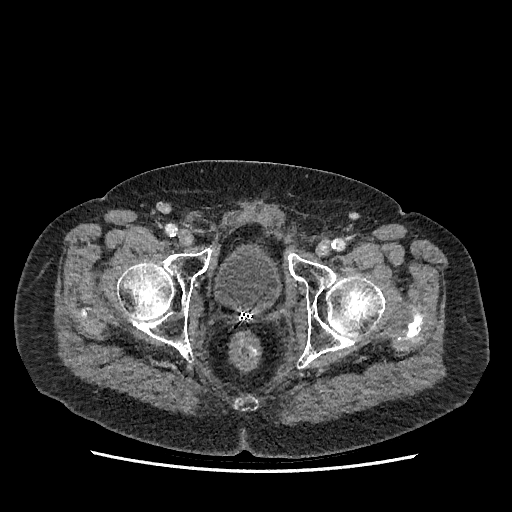
CT slice, Pelvis
urinary bladder: bbox=[216, 249, 278, 309]